FLAIR MR image.
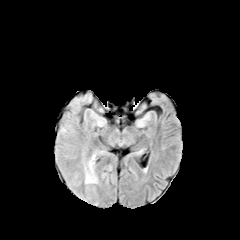
T1-weighted MRI.
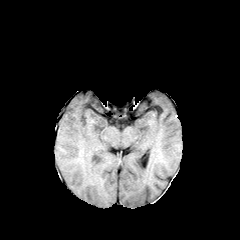
Post-contrast T1-weighted MR image.
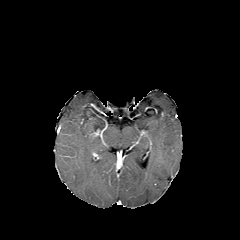
T2-weighted MR.
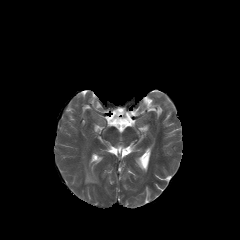
Brain.
edema: [85,155,96,183]